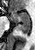
Medial temporal lobe. MRI.
The posterior hippocampus is located at box(18, 24, 29, 33). The anterior hippocampus appears at box(11, 11, 29, 23).